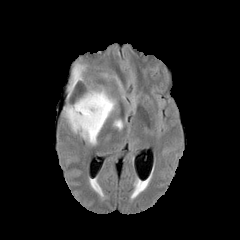
FLAIR MR.
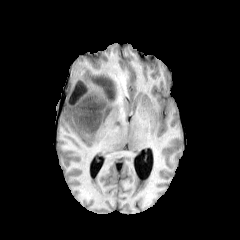
T1-weighted MR.
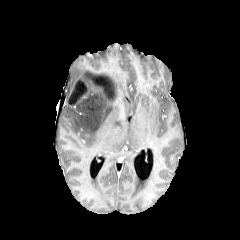
Post-contrast T1-weighted MRI of the same slice.
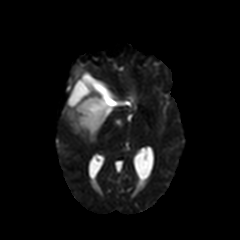
Same slice, T2-weighted MRI.
Brain
4 edema regions are bounded by x1=135, y1=182, x2=145, y2=192; x1=113, y1=118, x2=123, y2=128; x1=63, y1=64, x2=118, y2=144; x1=124, y1=96, x2=135, y2=107. The non-enhancing tumor core appears at x1=77, y1=76, x2=119, y2=130.